Slice 408 of 917, Computed tomography 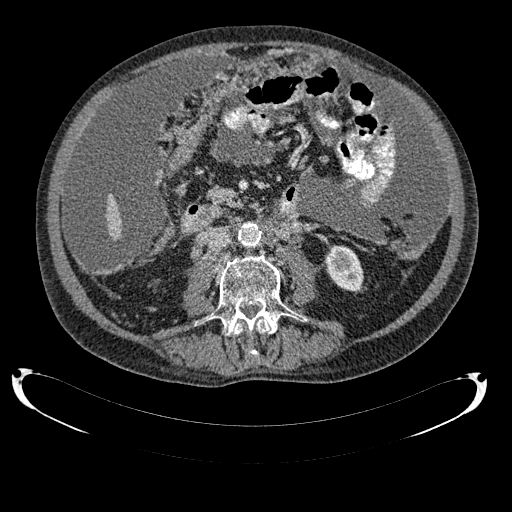
The liver is located at rect(106, 195, 121, 238). The kidney lies within rect(326, 246, 363, 290).